CT scan slice, Field of view 400 mm wide, 0.80 mm slice spacing

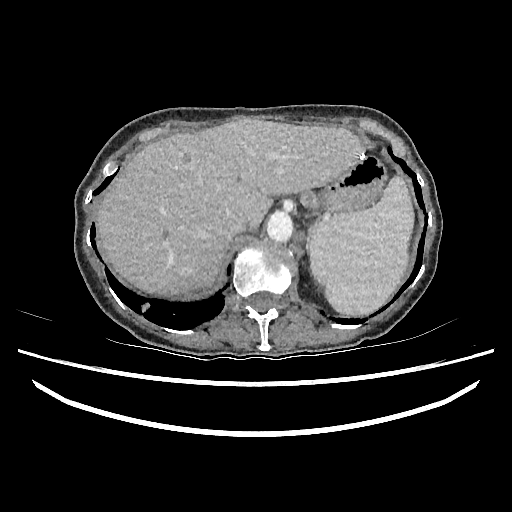 Annotated regions:
• liver: region(99, 119, 363, 293)